FLAIR MRI.
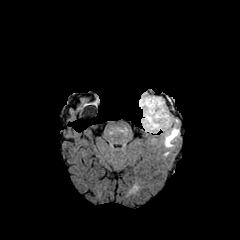
T1-weighted MRI.
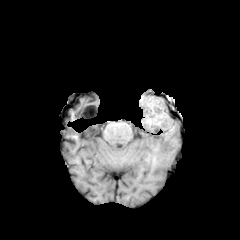
Post-contrast T1-weighted MRI.
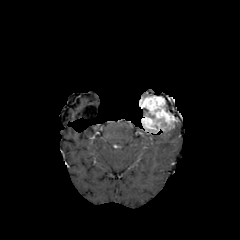
T2-weighted MR.
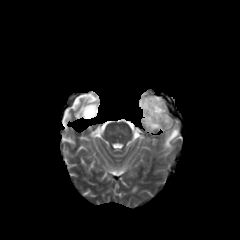
Segmented structures:
- enhancing tumor: 139 94 177 133
- edema: 163 125 178 156